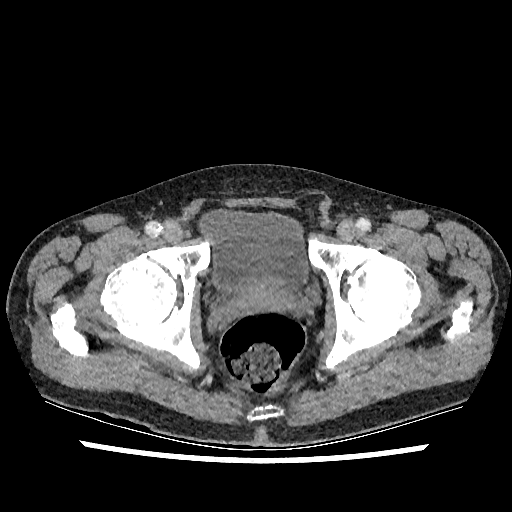 Pelvis; CT image; Image size 512x512
Urinary bladder: bounding box l=199, t=208, r=314, b=325.